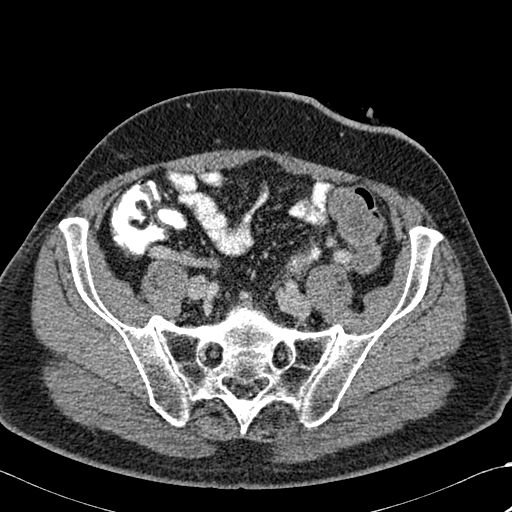 512x512 | CT

* bone: (59,217,441,432)